FLAIR magnetic resonance.
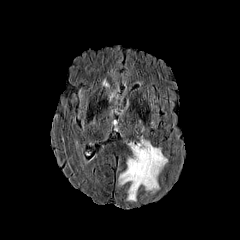
T1-weighted magnetic resonance.
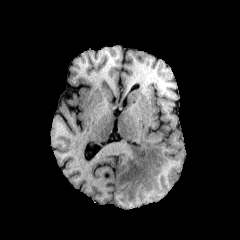
Post-contrast T1-weighted MR.
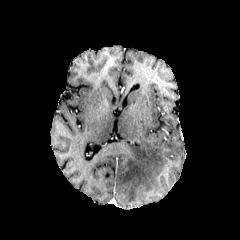
T2-weighted MR.
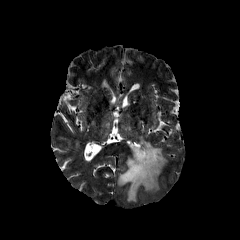
240x240 px.
<segmentation>
  <edema>x1=117, y1=135, x2=167, y2=202</edema>
</segmentation>